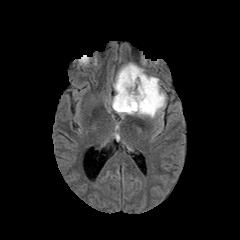
FLAIR MR image.
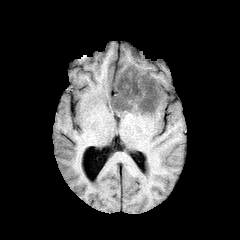
T1-weighted magnetic resonance.
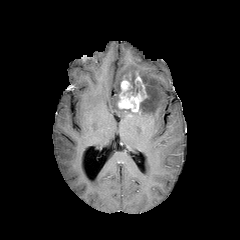
Same slice, post-contrast T1-weighted magnetic resonance.
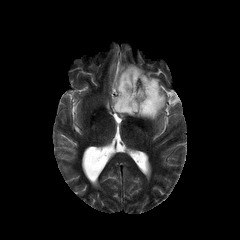
T2-weighted MRI of the same slice.
Head
<segmentation>
  <edema>(109, 62, 167, 120)</edema>
  <non-enhancing_tumor_core>(138, 79, 155, 113), (114, 95, 132, 113), (120, 71, 142, 92)</non-enhancing_tumor_core>
  <enhancing_tumor>(117, 73, 146, 111)</enhancing_tumor>
</segmentation>